Slice 160/908; Computed tomography; Lower abdomen; Image width 404 mm
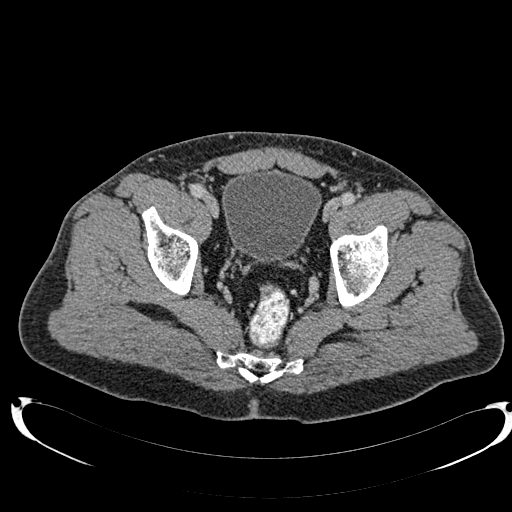 urinary bladder: l=222, t=168, r=321, b=263